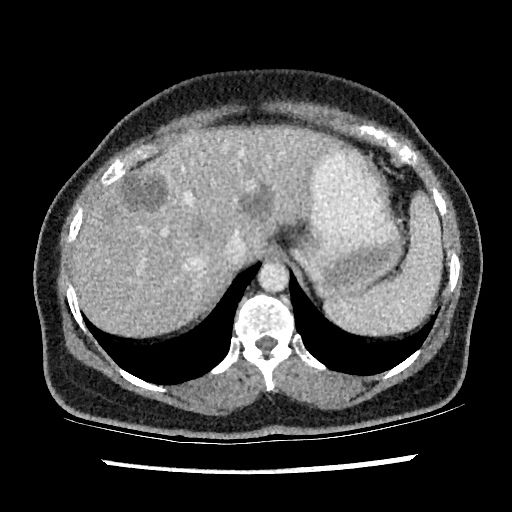 Abdomen, CT slice
* liver lesion: box=[118, 173, 166, 210]; box=[239, 186, 271, 215]
* liver: box=[73, 128, 342, 335]